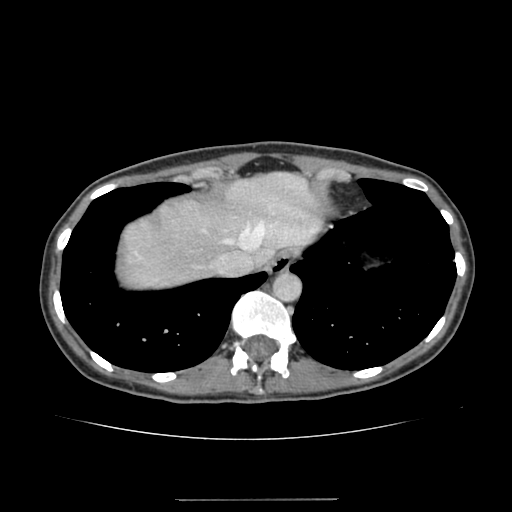 CT slice
<segmentation>
  <liver>(119,172,323,289)</liver>
</segmentation>